CT image | Slice index 63

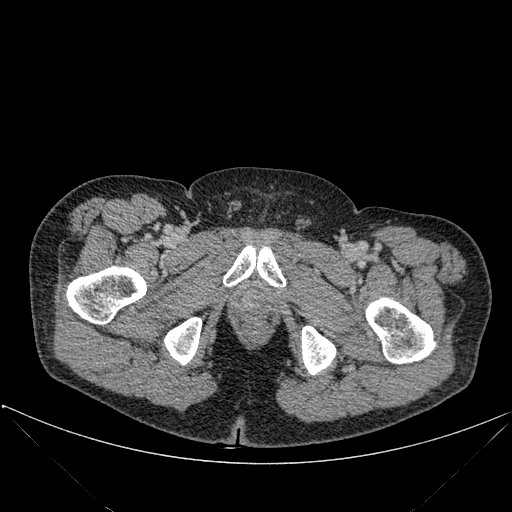
Annotated regions:
• bone: 366 298 435 363, 302 326 335 374, 66 266 146 323, 164 317 201 364, 223 246 285 286